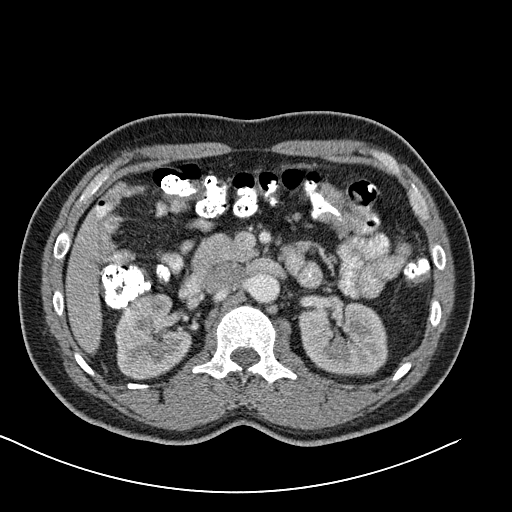 CT scan slice. Image size 512x512. Colon tumor: bounding box left=318, top=183, right=369, bottom=233.